Slice 495 of 588; CT
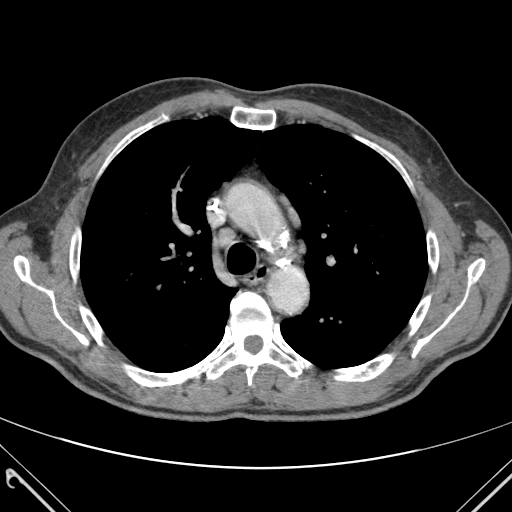
Annotated regions:
* bone: 412,259,484,357; 80,306,102,345; 125,292,310,386; 231,106,276,129; 104,114,167,166; 14,256,88,344; 356,136,408,179; 427,231,438,271; 410,296,430,334; 70,229,80,279; 335,354,392,381
* lung: 80,117,427,372